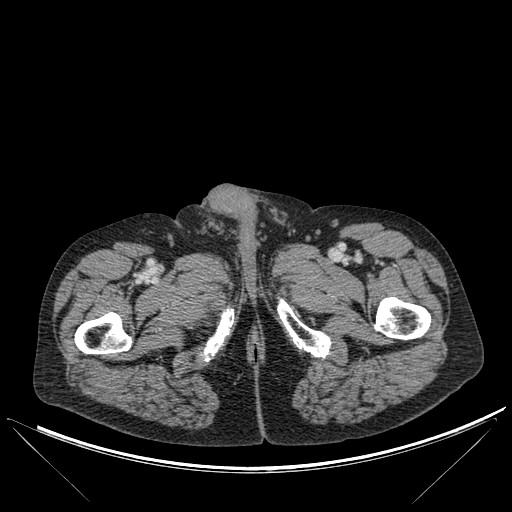 CT scan slice | Image size 512x512

4 bone regions are located at box(277, 299, 330, 357); box(374, 297, 430, 339); box(200, 308, 233, 361); box(74, 312, 131, 353).